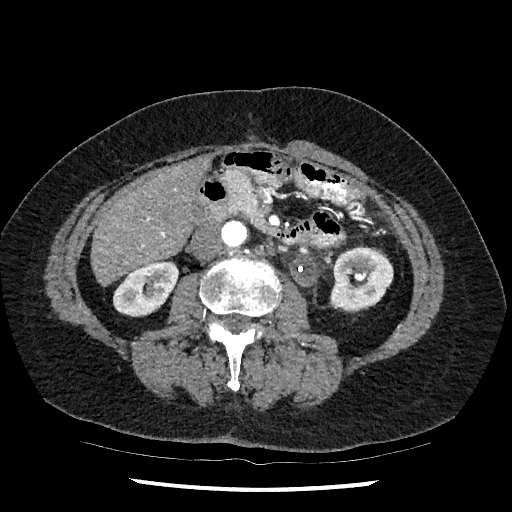
CT slice | Abdomen
2 kidney regions are bounded by [113, 262, 178, 315], [331, 248, 392, 310]. The liver appears at [91, 157, 208, 285].